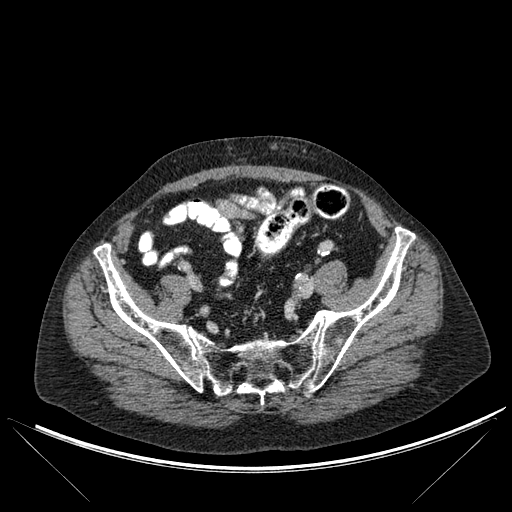
Computed tomography
2 bone regions are bounded by [x1=237, y1=378, x2=284, y2=404], [x1=94, y1=227, x2=415, y2=395].